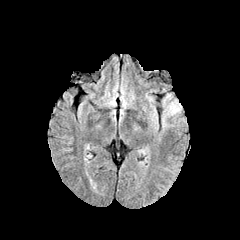
FLAIR MR image.
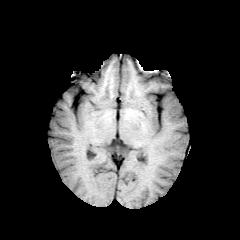
T1-weighted magnetic resonance.
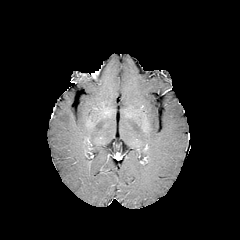
Post-contrast T1-weighted MR image.
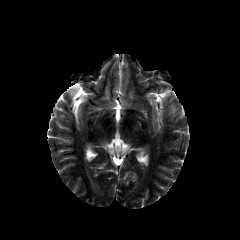
T2-weighted MR.
Head; 240x240 px
- edema: 148 97 158 131, 162 93 181 130